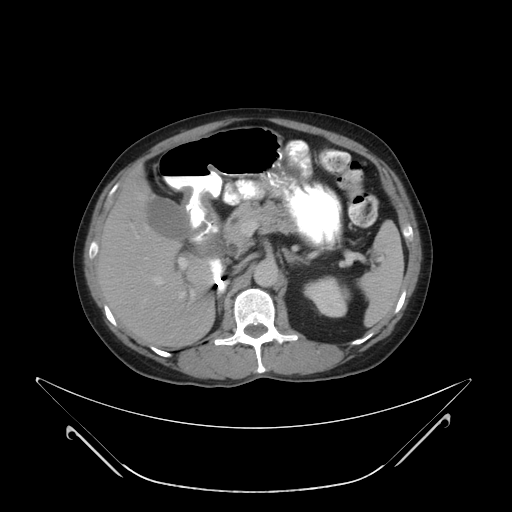
CT slice. Image size 512x512.

Findings:
* pancreas: region(221, 202, 293, 257)